FLAIR MR image.
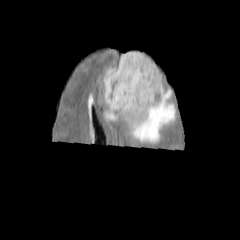
T1-weighted MRI.
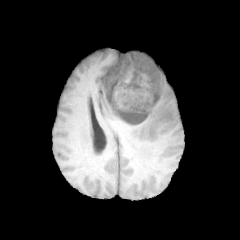
Post-contrast T1-weighted MRI.
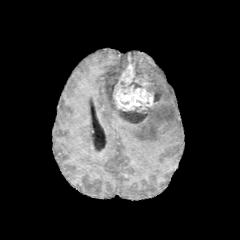
T2-weighted MRI.
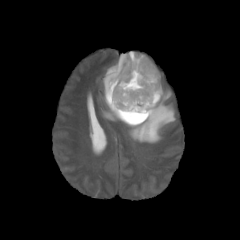
Non-enhancing tumor core: bounding box 103,53,128,108; 117,107,150,124; 130,52,162,102.
Enhancing tumor: bounding box 113,55,155,111.
Edema: bounding box 102,69,175,143.